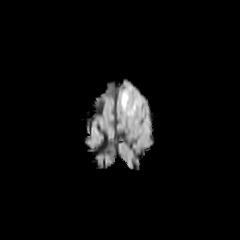
FLAIR MR.
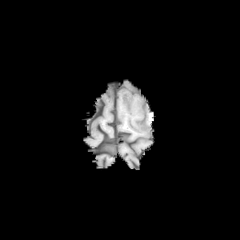
T1-weighted magnetic resonance.
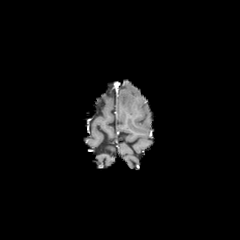
Post-contrast T1-weighted MR.
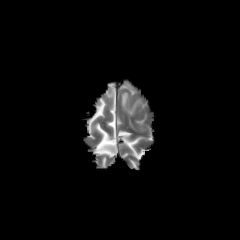
T2-weighted MR.
Image size 240x240
Edema: box(121, 91, 128, 109).